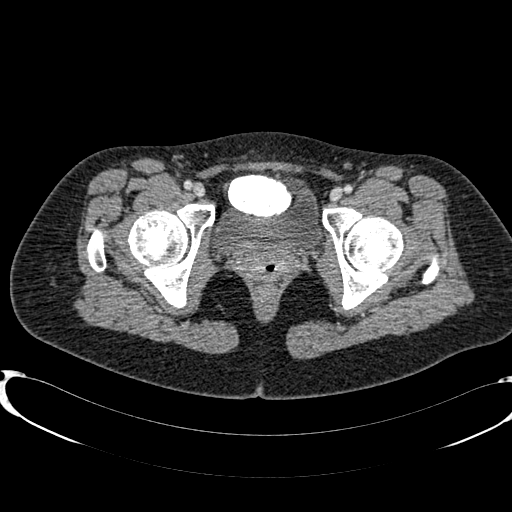

Lower abdomen; Computed tomography
<segmentation>
  <urinary_bladder>left=216, top=188, right=322, bottom=256</urinary_bladder>
</segmentation>